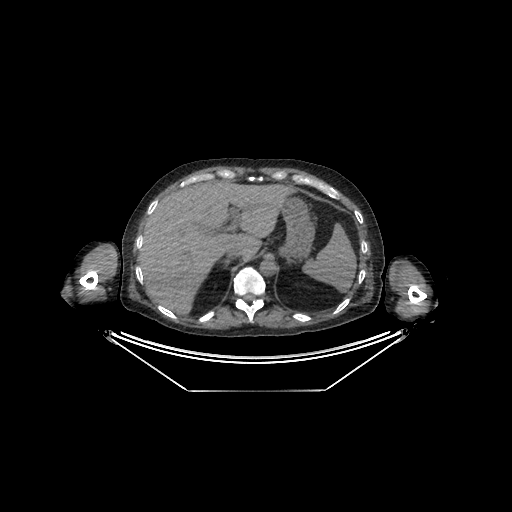
CT image

The liver lies within x1=137, y1=177, x2=292, y2=314.